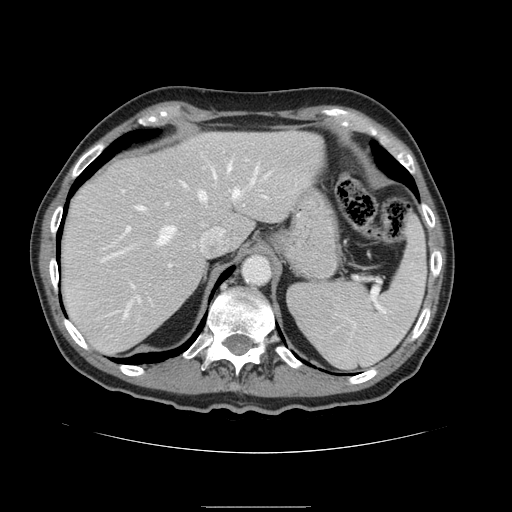 CT. Annotated regions:
- spleen: (left=287, top=216, right=426, bottom=370)